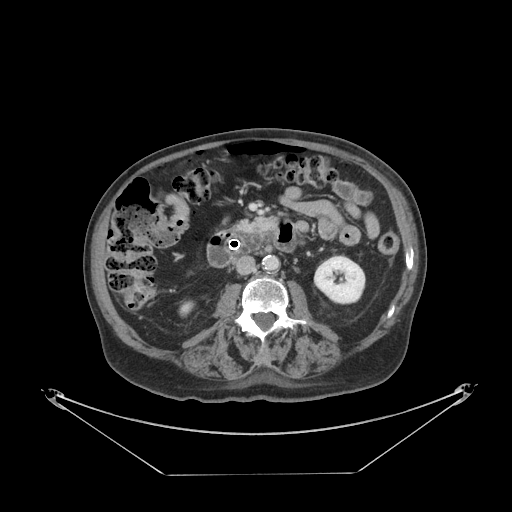

CT slice.
The pancreas is at <bbox>239, 218, 273, 231</bbox>.